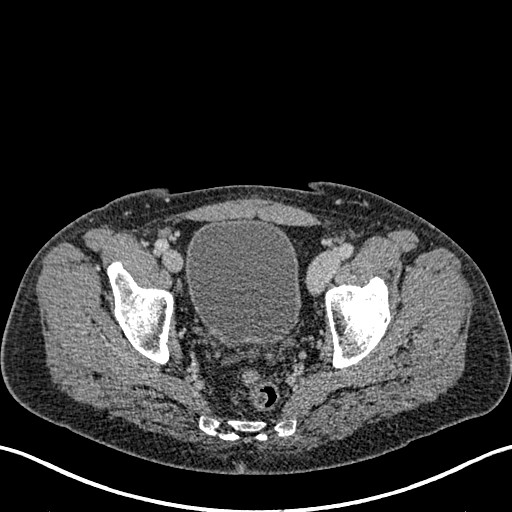

CT. Pelvis.
urinary bladder: (left=185, top=217, right=300, bottom=346)